Computed tomography
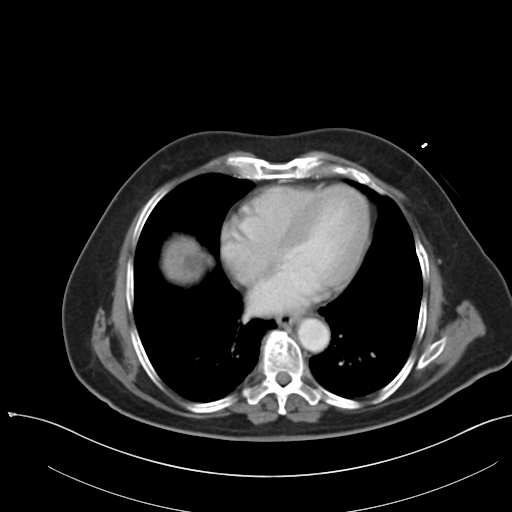

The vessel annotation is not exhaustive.
Liver tumor: bounding box x1=167 y1=244 x2=202 y2=278.